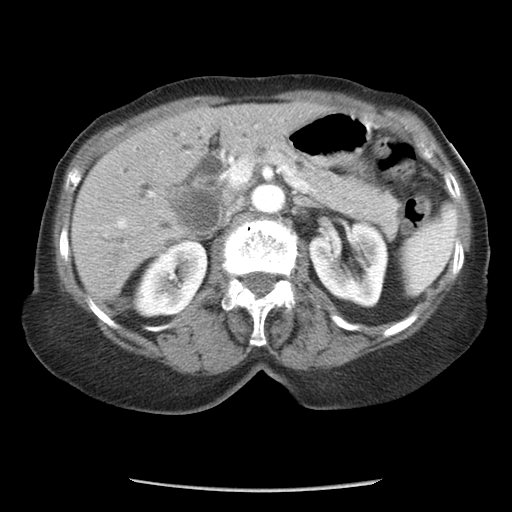 Computed tomography
The pancreas appears at bbox(266, 148, 401, 238).